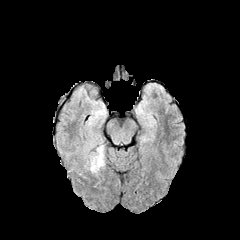
FLAIR magnetic resonance.
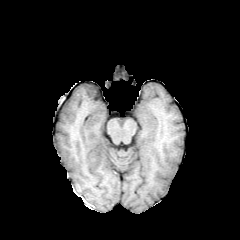
Same slice, T1-weighted MRI.
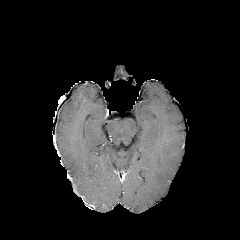
Post-contrast T1-weighted MR.
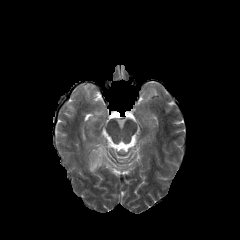
T2-weighted magnetic resonance of the same slice.
Head
Edema at <box>83,141,105,174</box>.